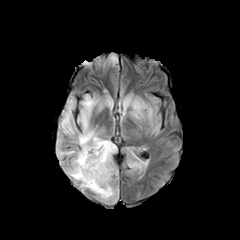
FLAIR magnetic resonance.
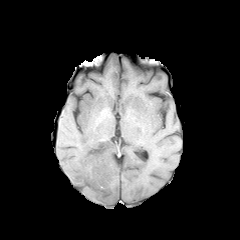
Same slice, T1-weighted MR.
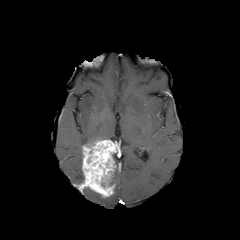
Post-contrast T1-weighted MRI.
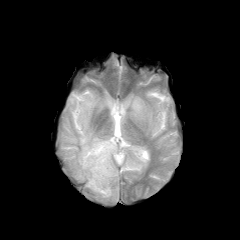
T2-weighted MR image.
Head
non-enhancing tumor core: x1=109, y1=168, x2=116, y2=191 | enhancing tumor: x1=82, y1=140, x2=117, y2=197 | edema: x1=119, y1=97, x2=143, y2=119; x1=57, y1=94, x2=104, y2=183